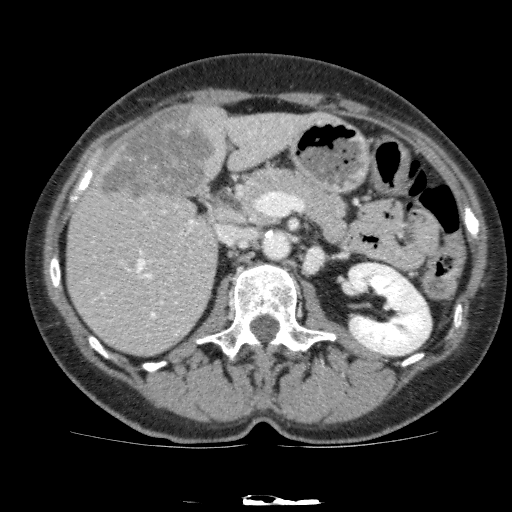 CT image.
Segmented structures:
* focal liver lesion: x1=98 y1=106 x2=215 y2=201
* kidney: x1=349 y1=263 x2=430 y2=354
* liver: x1=66 y1=105 x2=338 y2=357